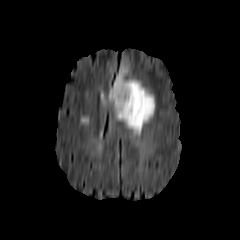
FLAIR MRI.
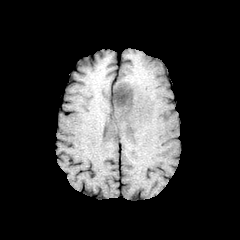
T1-weighted magnetic resonance of the same slice.
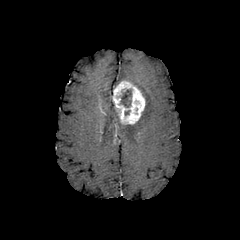
Same slice, post-contrast T1-weighted MRI.
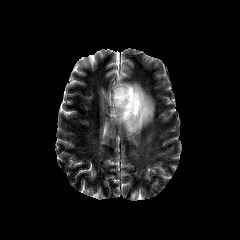
T2-weighted MRI.
non-enhancing_tumor_core:
  - l=121, t=89, r=131, b=107
enhancing_tumor:
  - l=111, t=81, r=145, b=124
edema:
  - l=113, t=66, r=127, b=89
  - l=112, t=80, r=155, b=135